FLAIR MR image.
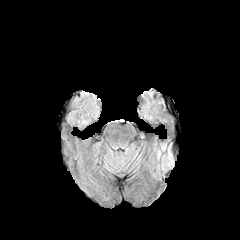
T1-weighted MR.
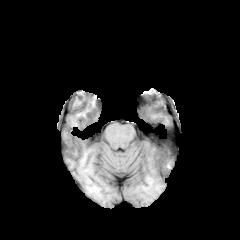
Post-contrast T1-weighted magnetic resonance.
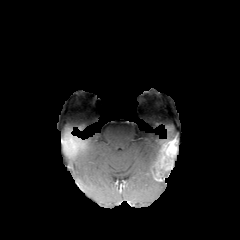
T2-weighted magnetic resonance.
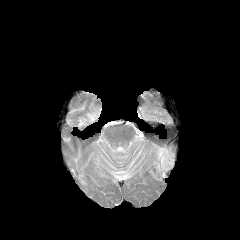
Image size 240x240, Brain
Non-enhancing tumor core = box(151, 141, 179, 181).
Edema = box(156, 144, 166, 157).
Enhancing tumor = box(168, 141, 176, 152).